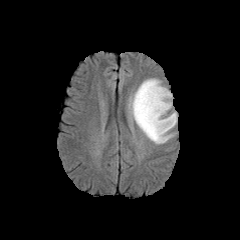
FLAIR MRI.
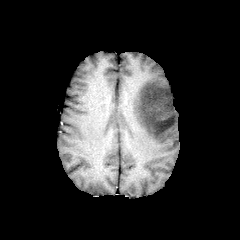
Same slice, T1-weighted MR.
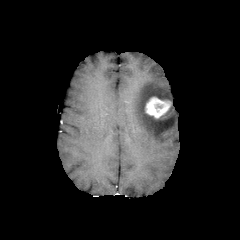
Post-contrast T1-weighted magnetic resonance of the same slice.
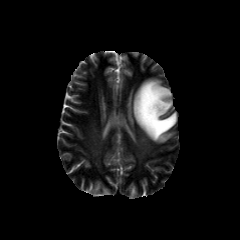
Same slice, T2-weighted MR image.
Head
The enhancing tumor is located at {"x1": 145, "y1": 96, "x2": 172, "y2": 118}. The edema appears at {"x1": 129, "y1": 78, "x2": 177, "y2": 144}.